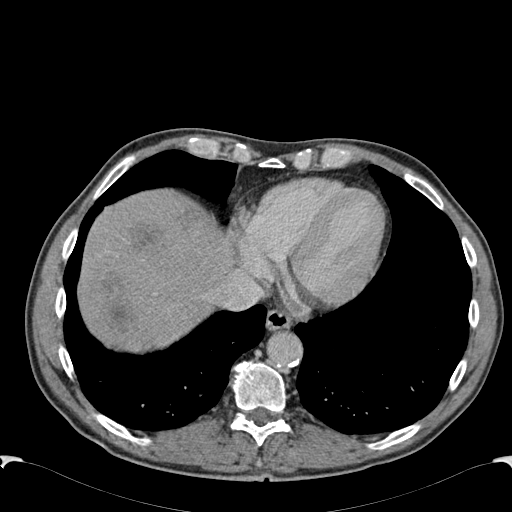
CT image, Liver
<segmentation>
  <focal_liver_lesion>(left=99, top=271, right=120, bottom=295), (left=133, top=223, right=162, bottom=251), (left=177, top=213, right=193, bottom=228), (left=103, top=297, right=131, bottom=327)</focal_liver_lesion>
  <liver>(left=79, top=190, right=233, bottom=349)</liver>
</segmentation>